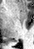

MRI

{"posterior_hippocampus": ["8 40 16 41"]}